FLAIR MR image.
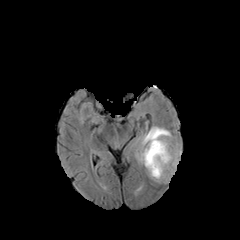
T1-weighted MR.
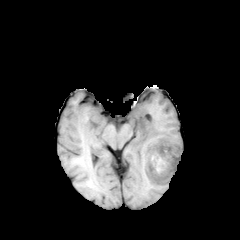
Post-contrast T1-weighted MR image.
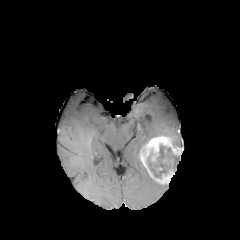
T2-weighted magnetic resonance.
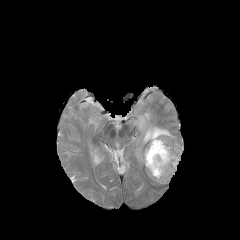
Brain.
Enhancing tumor: bbox(140, 136, 182, 184).
Non-enhancing tumor core: bbox(146, 144, 180, 179).
Edema: bbox(129, 121, 181, 165).